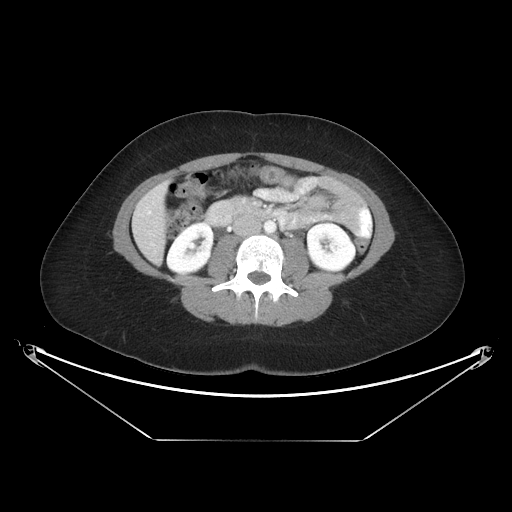 Image size 512x512; CT slice; Abdomen
Findings:
- pancreas: (231,196,258,215)